CT scan slice, Abdomen, Slice 393 of 841, 512x512 px
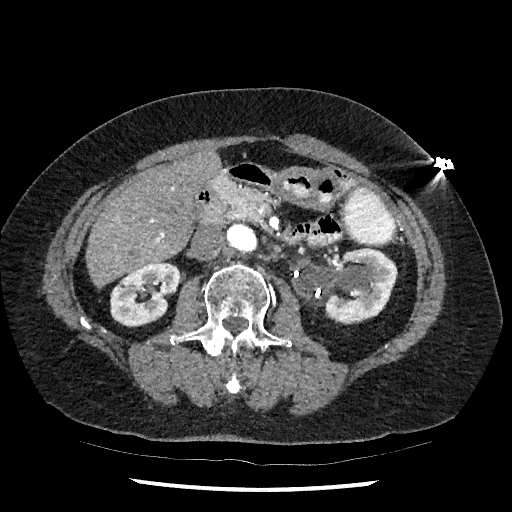

<segmentation>
  <liver>left=87, top=150, right=221, bottom=287</liver>
  <kidney>left=111, top=262, right=179, bottom=325; left=326, top=249, right=396, bottom=322</kidney>
</segmentation>